FLAIR magnetic resonance.
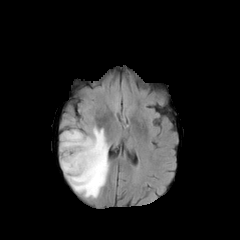
T1-weighted MRI.
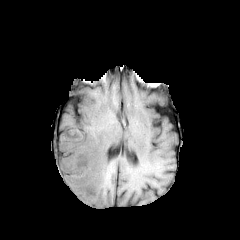
Post-contrast T1-weighted magnetic resonance.
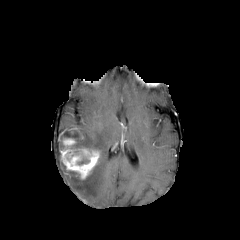
T2-weighted magnetic resonance.
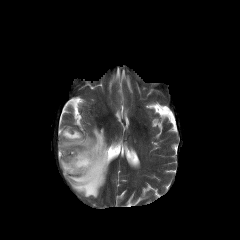
240x240
enhancing tumor: [59, 137, 101, 180] | edema: [61, 127, 109, 198]